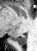 MR
posterior_hippocampus:
  - box(13, 35, 26, 45)